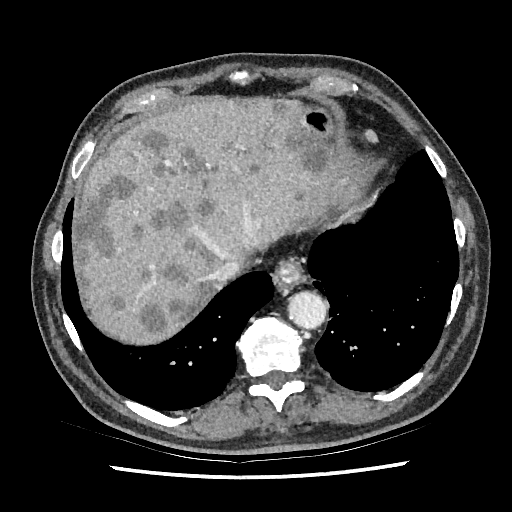

CT scan slice.
liver: {"x1": 74, "y1": 100, "x2": 330, "y2": 344} | hepatic lesion: {"x1": 248, "y1": 100, "x2": 262, "y2": 111}, {"x1": 131, "y1": 129, "x2": 168, "y2": 155}, {"x1": 152, "y1": 197, "x2": 214, "y2": 232}, {"x1": 270, "y1": 101, "x2": 288, "y2": 115}, {"x1": 183, "y1": 235, "x2": 214, "y2": 262}, {"x1": 111, "y1": 295, "x2": 125, "y2": 309}, {"x1": 153, "y1": 147, "x2": 216, "y2": 180}, {"x1": 129, "y1": 223, "x2": 144, "y2": 242}, {"x1": 251, "y1": 165, "x2": 259, "y2": 172}, {"x1": 139, "y1": 282, "x2": 215, "y2": 334}, {"x1": 74, "y1": 174, "x2": 137, "y2": 264}, {"x1": 140, "y1": 268, "x2": 151, "y2": 279}, {"x1": 161, "y1": 263, "x2": 192, "y2": 284}, {"x1": 284, "y1": 126, "x2": 330, "y2": 172}, {"x1": 292, "y1": 189, "x2": 303, "y2": 199}